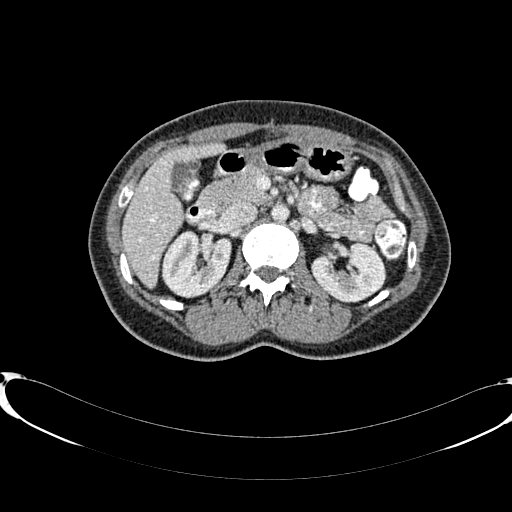

Abdomen. CT image.

{
  "liver": [
    "(left=122, top=144, right=223, bottom=286)"
  ],
  "kidney": [
    "(left=313, top=244, right=384, bottom=300)",
    "(left=163, top=233, right=229, bottom=296)"
  ]
}